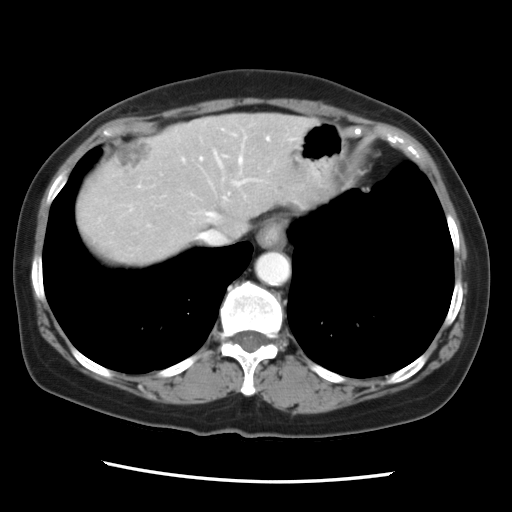

CT scan slice; Liver
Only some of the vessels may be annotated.
<segmentation>
  <liver_tumor>x1=111 y1=140 x2=146 y2=164</liver_tumor>
  <hepatic_vessel>x1=138 y1=185 x2=141 y2=187, x1=197 y1=230 x2=225 y2=243, x1=130 y1=206 x2=132 y2=210, x1=200 y1=210 x2=219 y2=220, x1=201 y1=157 x2=201 y2=160, x1=232 y1=178 x2=248 y2=186, x1=240 y1=159 x2=243 y2=165</hepatic_vessel>
</segmentation>